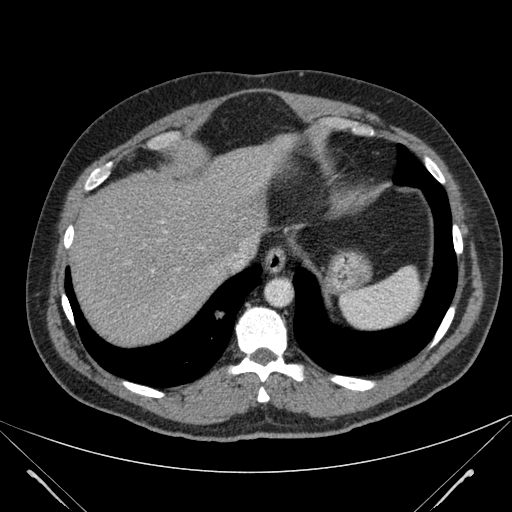
Computed tomography
<segmentation>
  <liver>x1=68 y1=134 x2=299 y2=346</liver>
</segmentation>